Image size 512x512, Liver, CT scan slice
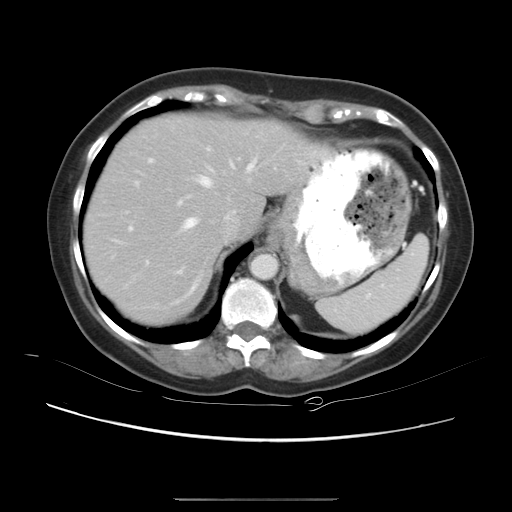
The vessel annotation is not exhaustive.
Segmented structures:
• hepatic vessel (most prominent 15 of 17): rect(114, 240, 122, 243); rect(196, 175, 213, 187); rect(187, 196, 190, 197); rect(175, 268, 182, 273); rect(146, 261, 148, 264); rect(181, 217, 199, 230); rect(135, 182, 137, 186); rect(207, 167, 213, 171); rect(178, 201, 181, 205); rect(232, 211, 234, 213); rect(129, 227, 132, 230); rect(229, 161, 233, 168); rect(246, 159, 255, 172); rect(207, 147, 209, 150); rect(148, 159, 152, 162)